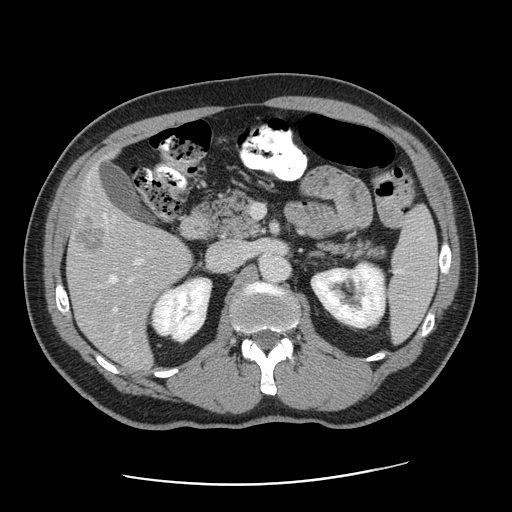
CT scan slice

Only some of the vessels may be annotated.
liver tumor: rect(72, 212, 108, 257) | hepatic vessel: rect(104, 214, 106, 217); rect(135, 259, 142, 264); rect(115, 308, 116, 310); rect(128, 278, 133, 281); rect(109, 275, 116, 281)